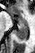
MR

<segmentation>
  <anterior_hippocampus>(left=17, top=15, right=27, bottom=25)</anterior_hippocampus>
  <posterior_hippocampus>(left=14, top=26, right=27, bottom=41)</posterior_hippocampus>
</segmentation>